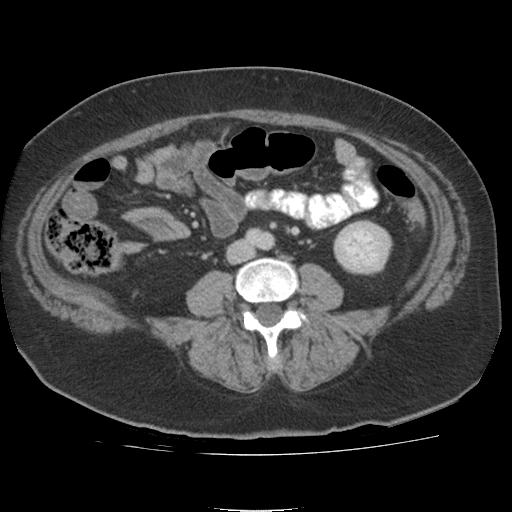

Image size 512x512; Computed tomography
kidney: [333,222,388,271]